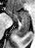 35x48, MRI slice

Anterior hippocampus = box(7, 10, 29, 21).
Posterior hippocampus = box(15, 22, 29, 37).